Slice index 56; Abdomen; 512x512; CT

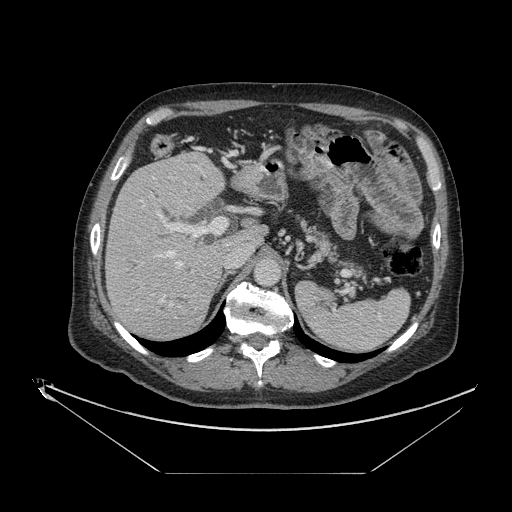 The pancreas is bounded by 296, 214, 366, 281.